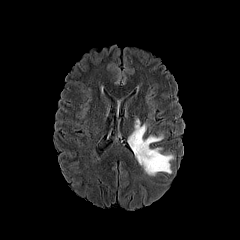
FLAIR magnetic resonance.
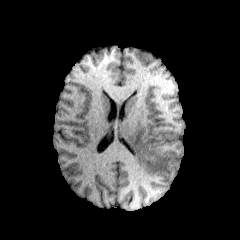
T1-weighted magnetic resonance.
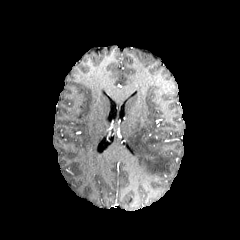
Post-contrast T1-weighted MR of the same slice.
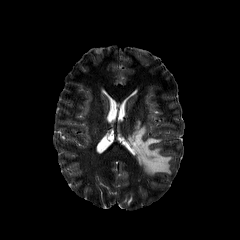
T2-weighted magnetic resonance.
Segmented structures:
* edema: 127:120:172:175